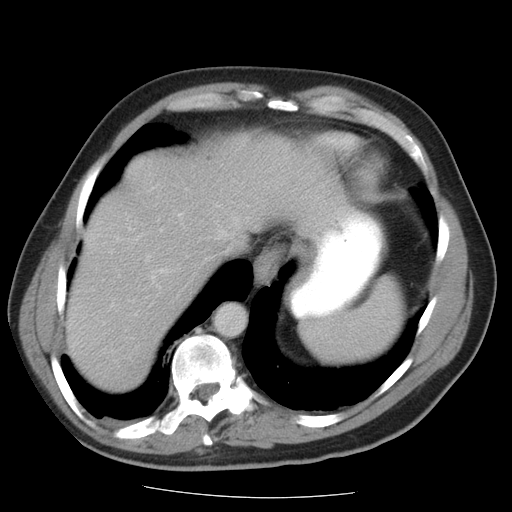

Computed tomography. 512x512. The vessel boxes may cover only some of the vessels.
Hepatic vessel: bounding box bbox(220, 231, 227, 236); bbox(130, 228, 131, 229); bbox(146, 260, 148, 261); bbox(178, 214, 181, 215); bbox(217, 204, 218, 206); bbox(154, 270, 160, 271); bbox(229, 245, 242, 250).